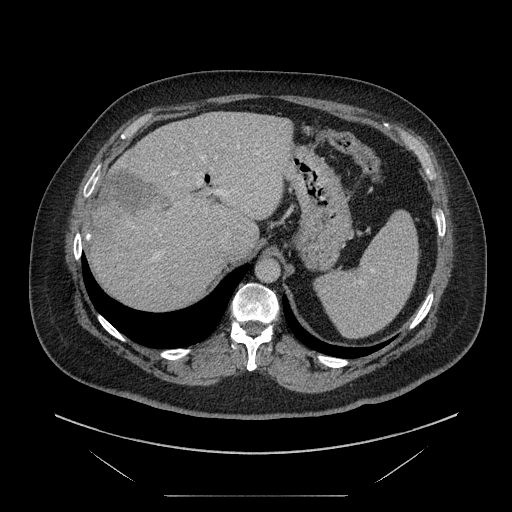

Liver, CT slice
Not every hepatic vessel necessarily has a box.
<segmentation>
  <liver_tumor>box=[98, 170, 168, 212]</liver_tumor>
  <hepatic_vessel>box=[192, 172, 202, 184]; box=[214, 156, 216, 158]; box=[192, 211, 194, 212]; box=[186, 196, 189, 200]; box=[214, 190, 228, 196]</hepatic_vessel>
</segmentation>